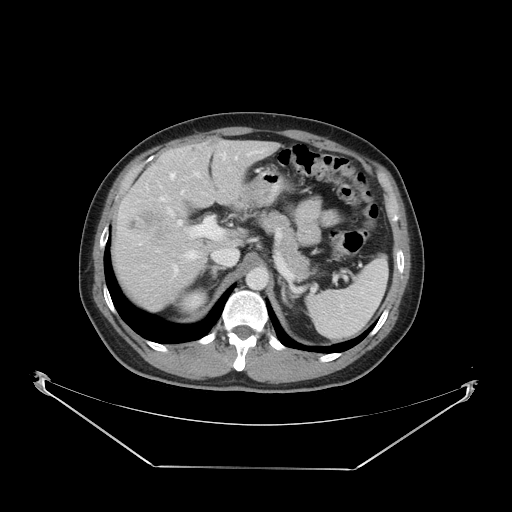
Computed tomography | 512x512
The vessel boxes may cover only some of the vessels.
Liver tumor: box(139, 210, 170, 247).
Hepatic vessel: box(172, 175, 173, 177); box(169, 209, 171, 213); box(184, 250, 197, 259); box(178, 221, 182, 225); box(161, 198, 163, 199).